240x240. Slice 94/155. Head.
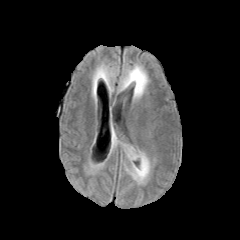
FLAIR MR.
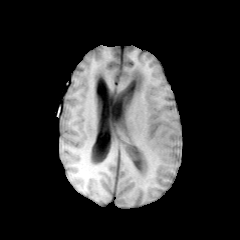
T1-weighted magnetic resonance.
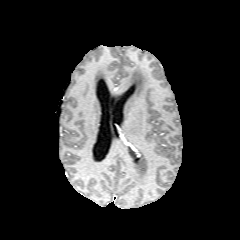
Post-contrast T1-weighted MRI.
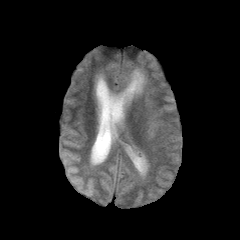
T2-weighted MR.
non-enhancing tumor core: bbox=[121, 142, 145, 174] | edema: bbox=[118, 64, 148, 101]; bbox=[110, 131, 149, 182]